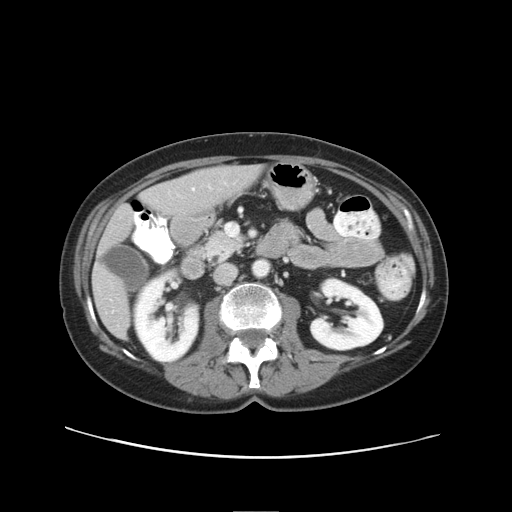
CT scan slice; Abdomen; Image size 512x512
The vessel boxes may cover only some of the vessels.
The hepatic vessel is at bbox=[193, 189, 194, 190].